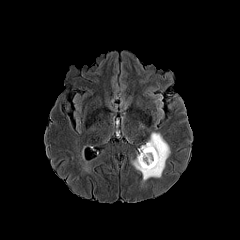
FLAIR MR.
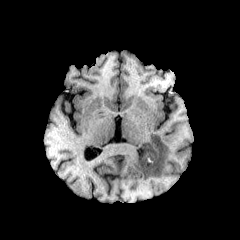
T1-weighted MRI.
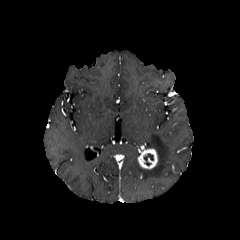
Same slice, post-contrast T1-weighted MR.
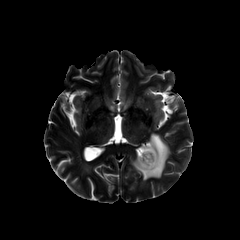
T2-weighted MRI.
Brain
Findings:
* edema: (x1=133, y1=133, x2=170, y2=180)
* enhancing tumor: (x1=138, y1=149, x2=157, y2=168)
* non-enhancing tumor core: (x1=143, y1=153, x2=154, y2=166)